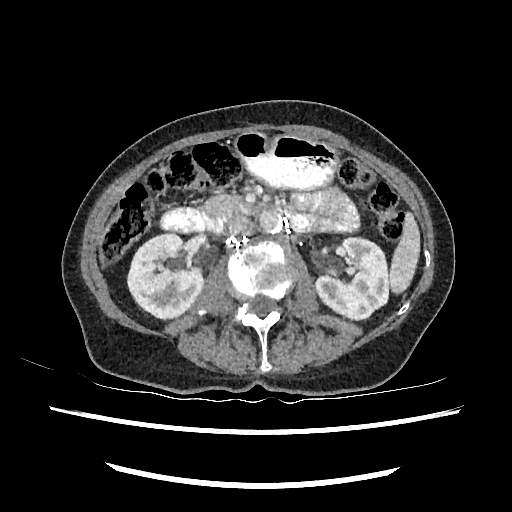
Abdomen | Computed tomography
{"kidney": ["left=128, top=234, right=203, bottom=317", "left=316, top=238, right=388, bottom=318"]}